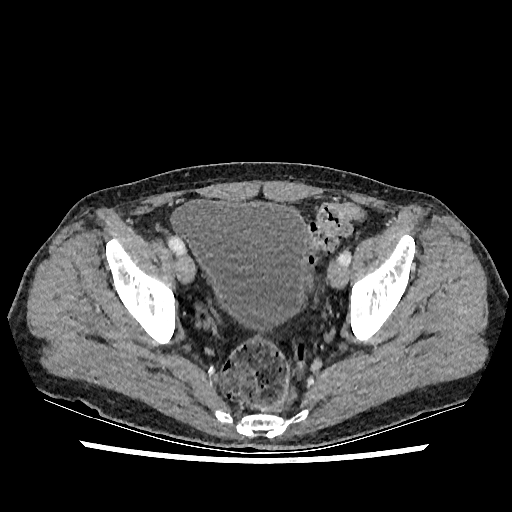

CT slice. Pelvis.

The urinary bladder is at box(176, 199, 313, 332).